Head.
FLAIR magnetic resonance.
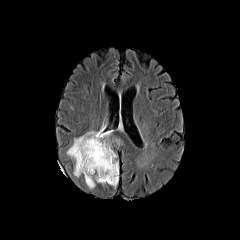
T1-weighted MR image.
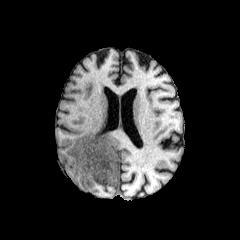
Post-contrast T1-weighted MR.
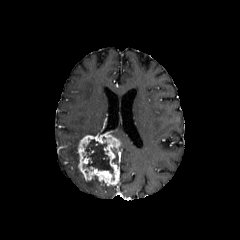
T2-weighted MR.
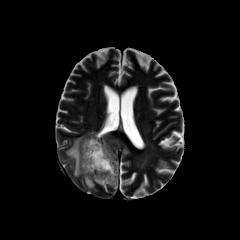
The enhancing tumor lies within (left=77, top=130, right=121, bottom=186). The non-enhancing tumor core is at (left=85, top=139, right=113, bottom=174). 2 edema regions are bounded by (left=86, top=179, right=94, bottom=189), (left=67, top=135, right=84, bottom=177).